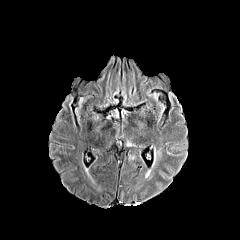
FLAIR MRI.
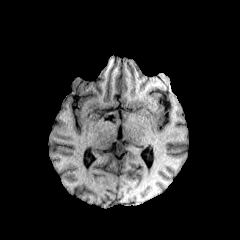
T1-weighted magnetic resonance.
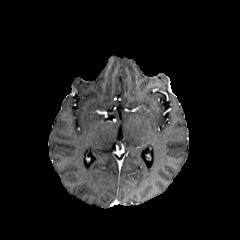
Same slice, post-contrast T1-weighted MR.
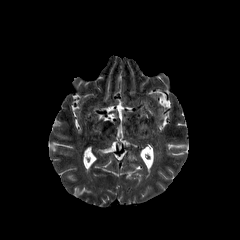
T2-weighted magnetic resonance.
The edema appears at <bbox>151, 145, 160, 167</bbox>.